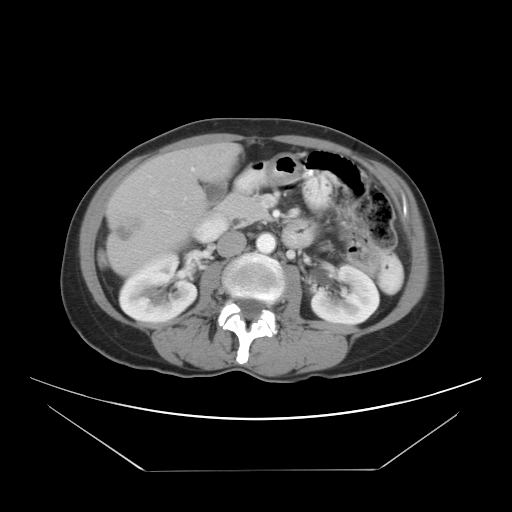

CT, Abdomen, Image size 512x512

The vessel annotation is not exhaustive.
liver_tumor:
  - (left=116, top=216, right=145, bottom=242)
hepatic_vessel:
  - (left=182, top=197, right=185, bottom=204)
  - (left=190, top=167, right=193, bottom=168)
  - (left=222, top=155, right=225, bottom=157)
  - (left=149, top=188, right=155, bottom=195)
  - (left=163, top=210, right=173, bottom=215)